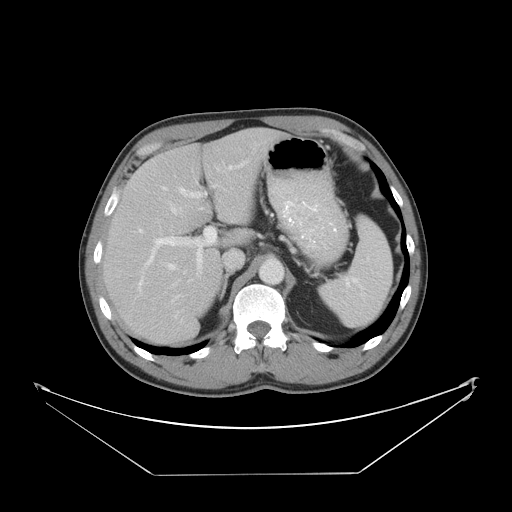
Abdomen; 512x512; CT scan slice
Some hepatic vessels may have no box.
<segmentation>
  <hepatic_vessel>172 296 178 301, 183 271 185 273, 170 204 178 214, 178 187 205 198, 162 187 167 190, 215 166 217 170, 138 229 142 232, 229 165 231 168, 211 183 218 187, 175 311 177 317, 145 236 214 276, 168 264 175 269, 138 278 143 294, 179 208 181 210</hepatic_vessel>
</segmentation>